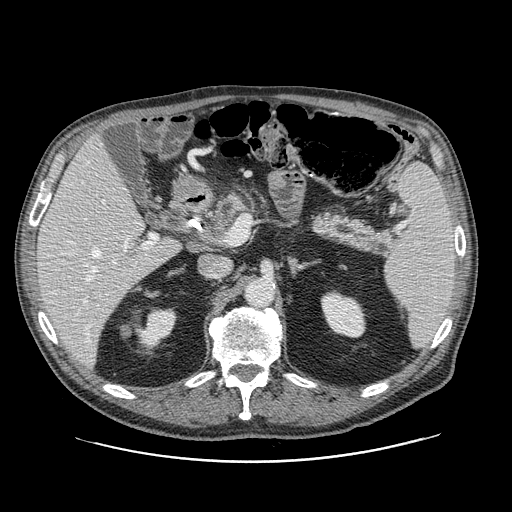 CT slice
Pancreas: [314, 215, 390, 250], [204, 194, 244, 241].